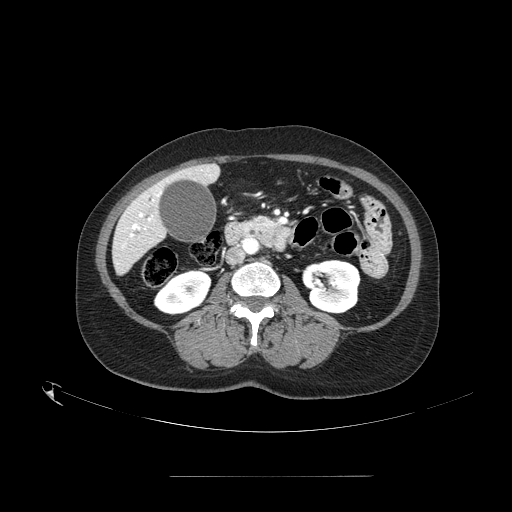
CT

Pancreas: <bbox>242, 216, 276, 246</bbox>.